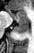

34x53 px, MR image
Posterior hippocampus = box(14, 20, 28, 34).
Anterior hippocampus = box(8, 9, 27, 20).